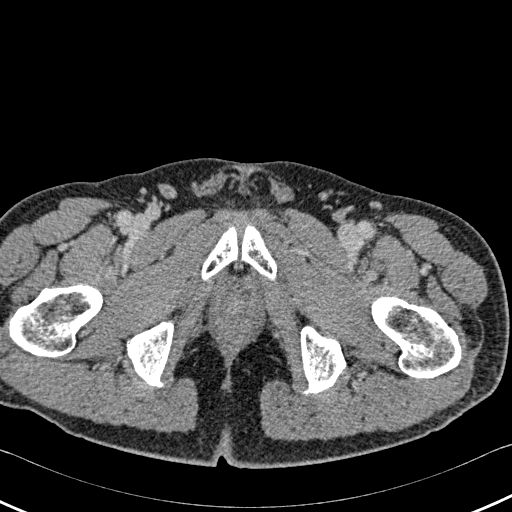 CT | 512x512 px
5 bone regions are located at l=372, t=297, r=460, b=377; l=0, t=285, r=102, b=356; l=127, t=321, r=173, b=386; l=301, t=326, r=345, b=393; l=201, t=226, r=276, b=280.